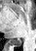 MR image; Hippocampus

Posterior hippocampus: bounding box 13,40,20,45.